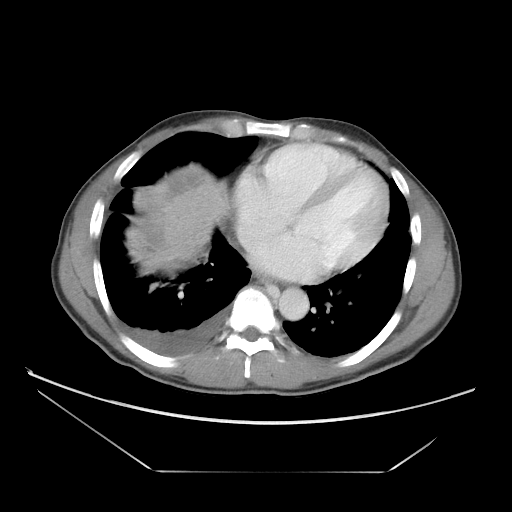 512x512 px, CT scan slice
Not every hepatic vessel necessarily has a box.
The liver tumor is at (131,170,214,264).